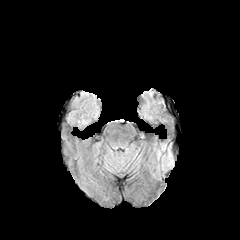
FLAIR MR image.
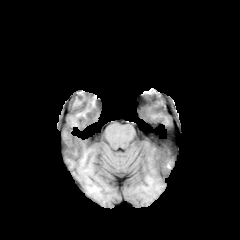
Same slice, T1-weighted MR image.
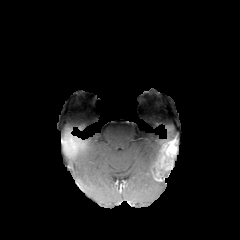
Post-contrast T1-weighted MR.
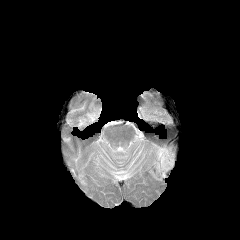
T2-weighted MR image.
<segmentation>
  <edema>(left=156, top=144, right=166, bottom=157)</edema>
  <non-enhancing_tumor_core>(left=151, top=141, right=179, bottom=181)</non-enhancing_tumor_core>
  <enhancing_tumor>(left=168, top=141, right=176, bottom=152)</enhancing_tumor>
</segmentation>